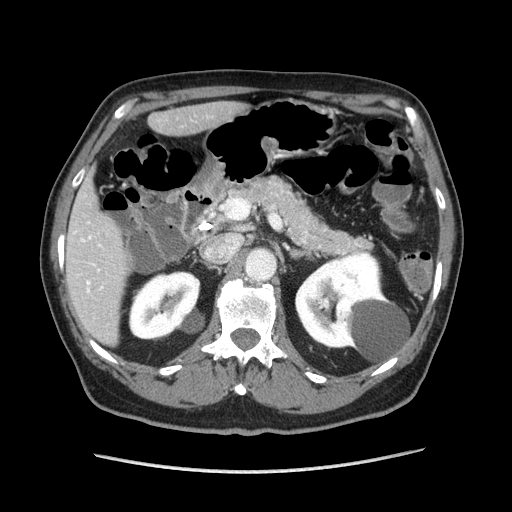 CT scan slice.

Pancreas — 241,177,370,255.